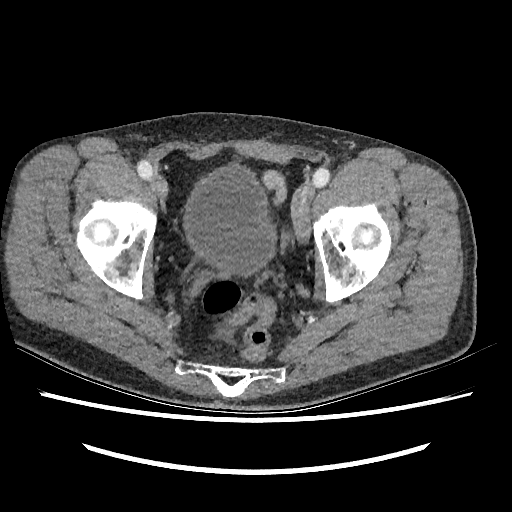
Lower abdomen | CT
urinary_bladder:
  - x1=187, y1=169, x2=271, y2=275